Computed tomography | 512x512 px 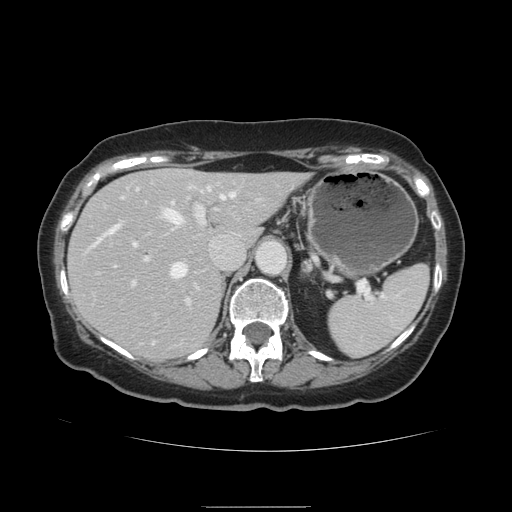

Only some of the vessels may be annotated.
The principal 15 hepatic vessel regions (of 17) are bounded by [215,208,218,210], [206,186,209,189], [133,243,136,246], [220,195,225,199], [131,280,134,284], [199,190,202,191], [107,224,120,235], [161,209,181,224], [143,257,147,260], [169,262,185,278], [186,298,189,303], [229,192,234,197], [194,204,202,224], [85,238,100,251], [187,185,192,188].